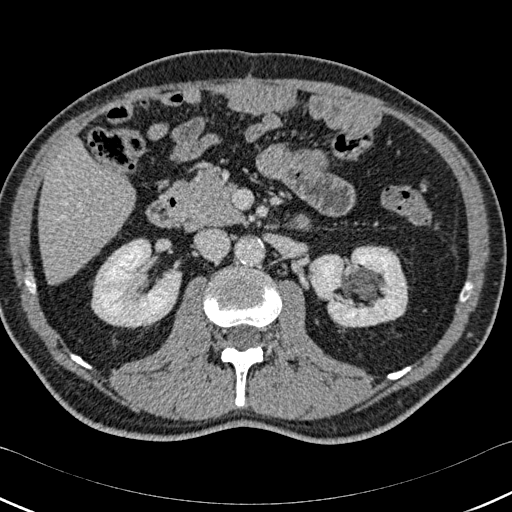 CT slice. Liver. 512x512 px.
* liver: [x1=39, y1=143, x2=135, y2=282]
* bone: [x1=388, y1=367, x2=410, y2=378], [x1=26, y1=279, x2=34, y2=291], [x1=71, y1=355, x2=90, y2=367], [x1=461, y1=283, x2=471, y2=300], [x1=203, y1=269, x2=281, y2=327], [x1=221, y1=346, x2=262, y2=406]
* kidney: [x1=92, y1=240, x2=180, y2=326], [x1=310, y1=247, x2=406, y2=326]